Slice 80/155. Field of view 240 mm wide, 1.00 mm slice spacing.
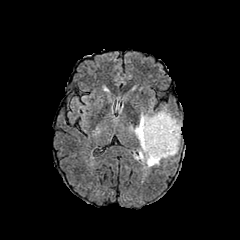
FLAIR MR.
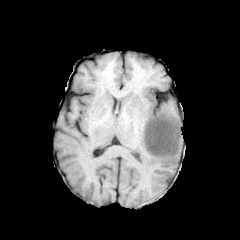
T1-weighted MRI.
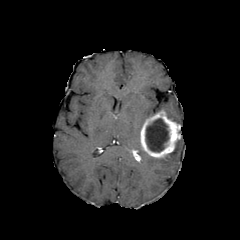
Post-contrast T1-weighted MR image.
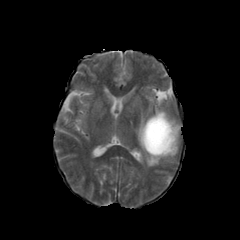
T2-weighted MR image.
The non-enhancing tumor core appears at box(146, 119, 167, 151). The enhancing tumor lies within box(139, 109, 181, 159). The edema appears at box(131, 111, 179, 168).